Chest. Computed tomography.

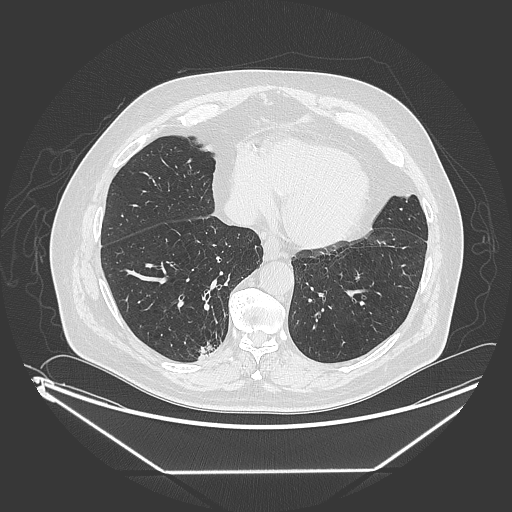
{
  "lung_tumor": [
    "box(198, 341, 216, 361)"
  ]
}